Abdomen. CT. Field of view 400x400 mm. 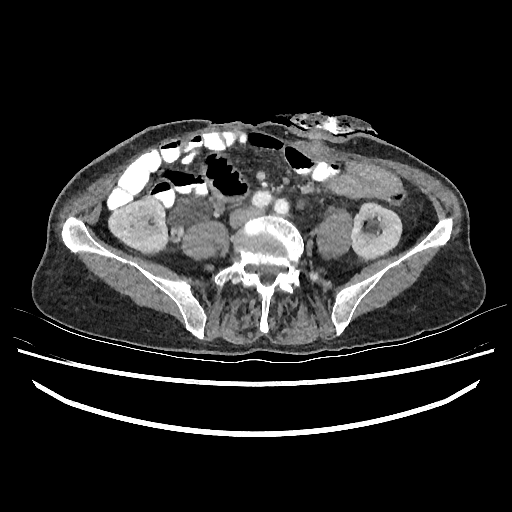 Kidney: bbox(109, 197, 167, 251); bbox(351, 203, 401, 258).